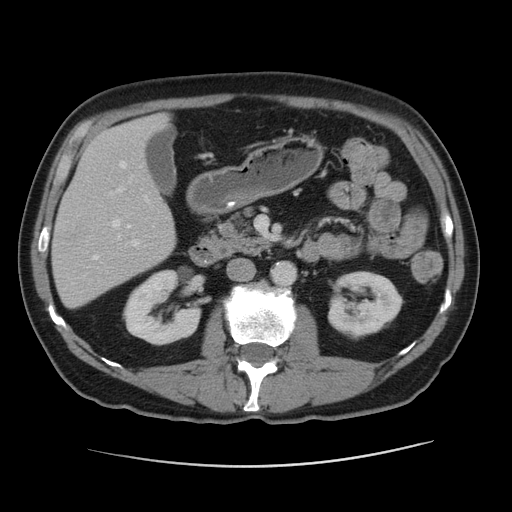

CT
kidney:
  - rect(125, 271, 199, 343)
  - rect(328, 271, 402, 339)
liver:
  - rect(51, 115, 176, 304)